240x240 px. Slice index 109.
FLAIR magnetic resonance.
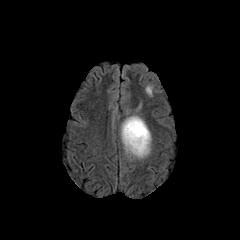
T1-weighted magnetic resonance.
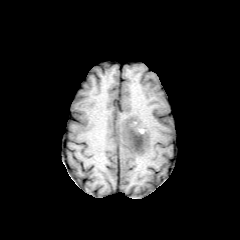
Post-contrast T1-weighted MRI.
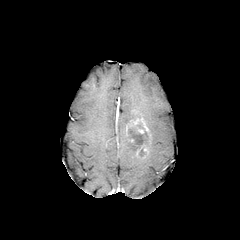
T2-weighted magnetic resonance.
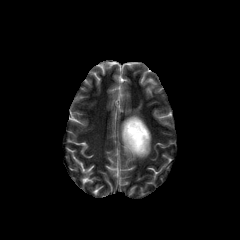
Non-enhancing tumor core = 126:127:151:156.
Enhancing tumor = 125:118:151:137.
Edema = 119:111:149:159.